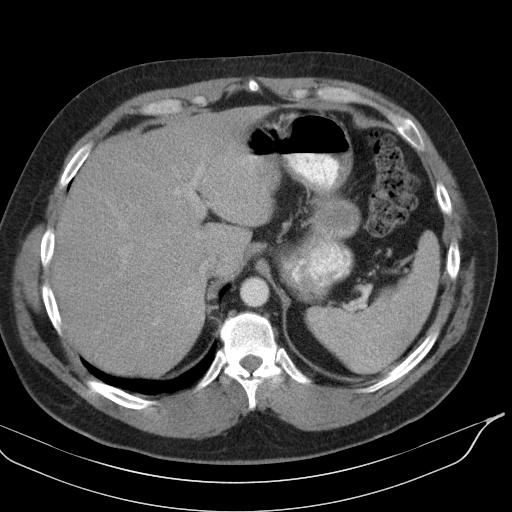

CT slice. Abdomen. {
  "spleen": [
    "bbox=[307, 233, 439, 373]"
  ]
}